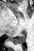 Image size 34x51; Hippocampus; MRI slice

posterior hippocampus: x1=8 y1=31 x2=24 y2=43